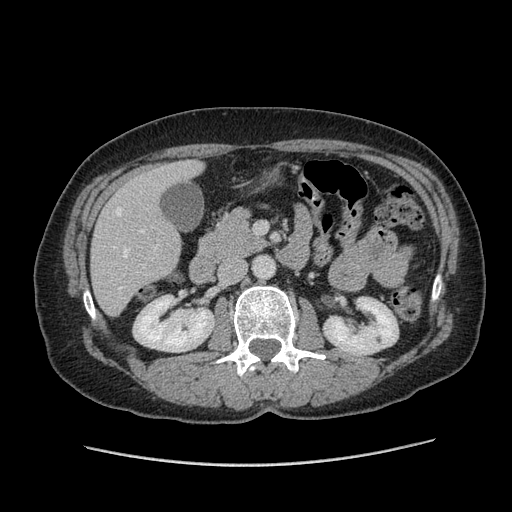 512x512, CT slice

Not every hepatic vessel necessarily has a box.
hepatic vessel: (139,230,142,232)